Computed tomography; 512x512 px

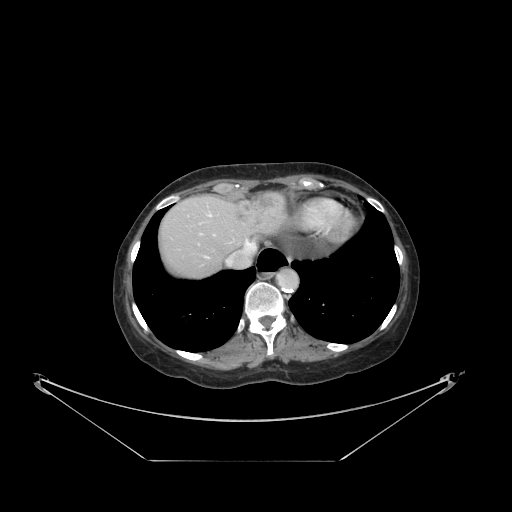
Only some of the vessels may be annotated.
Hepatic vessel: (206,211,212,217), (199,233,202,234), (213,234,215,235), (205,256,208,258), (225,239,258,266).
Liver tumor: (235,197,275,224).